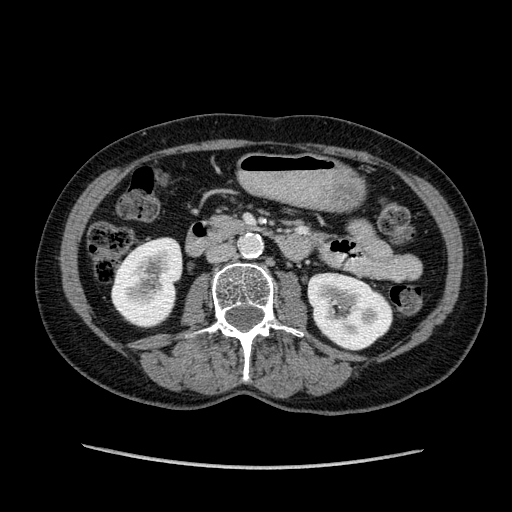

CT slice; Abdomen
2 kidney regions are located at (x1=112, y1=238, x2=181, y2=325), (x1=308, y1=273, x2=391, y2=349).